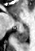

MRI slice.

Annotated regions:
- posterior hippocampus: 15, 28, 28, 44